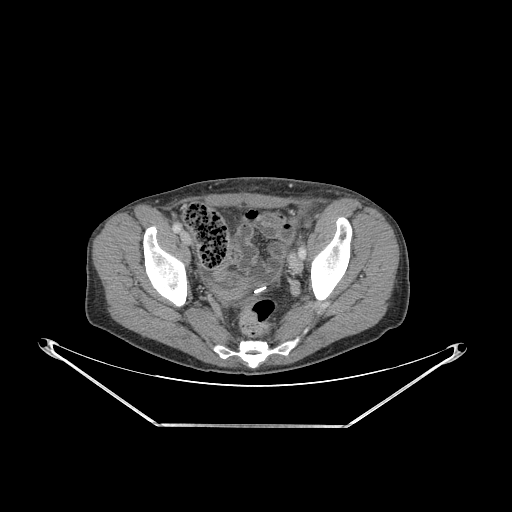

CT image

bone: [x1=143, y1=227, x2=186, y2=306], [x1=214, y1=338, x2=298, y2=367], [x1=311, y1=218, x2=351, y2=300]